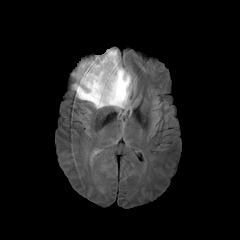
FLAIR MR image.
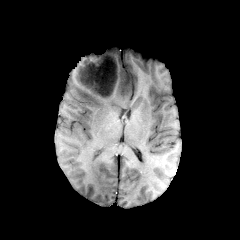
Same slice, T1-weighted MR image.
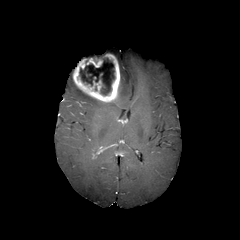
Same slice, post-contrast T1-weighted MR.
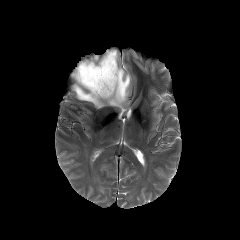
T2-weighted magnetic resonance.
The non-enhancing tumor core is located at region(79, 56, 115, 95). The edema is bounded by region(72, 48, 135, 116). The enhancing tumor is at region(73, 54, 120, 103).